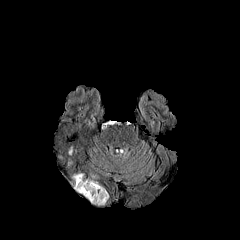
FLAIR MR image.
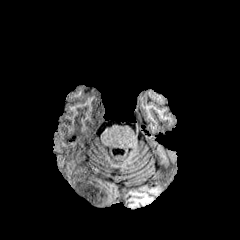
T1-weighted MR.
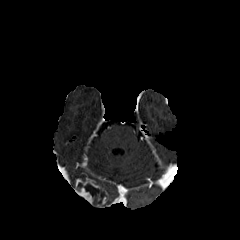
Same slice, post-contrast T1-weighted MRI.
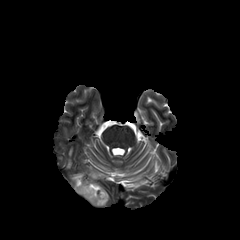
Same slice, T2-weighted magnetic resonance.
Brain
The non-enhancing tumor core lies within l=72, t=175, r=109, b=207. 2 enhancing tumor regions are located at l=76, t=176, r=99, b=188; l=74, t=187, r=93, b=204.